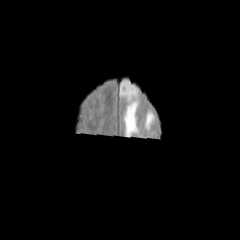
FLAIR MR.
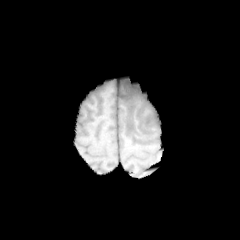
T1-weighted MRI.
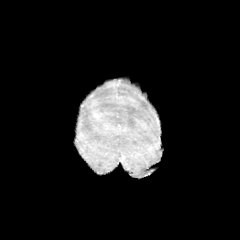
Post-contrast T1-weighted MR image.
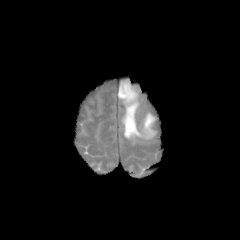
T2-weighted MRI.
Head
<segmentation>
  <edema>(118, 77, 157, 140)</edema>
</segmentation>